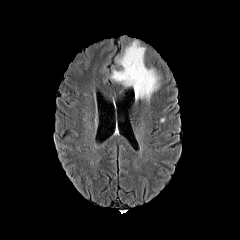
FLAIR MRI.
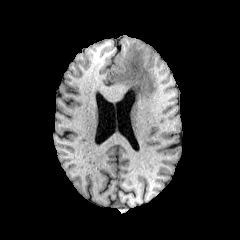
T1-weighted MRI of the same slice.
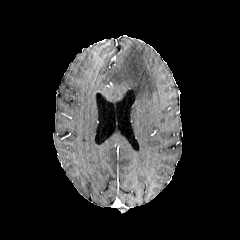
Post-contrast T1-weighted magnetic resonance.
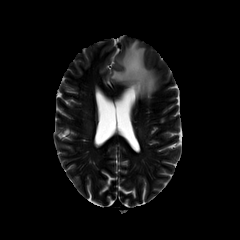
T2-weighted MRI.
Brain.
<segmentation>
  <edema>109:40:159:99</edema>
</segmentation>